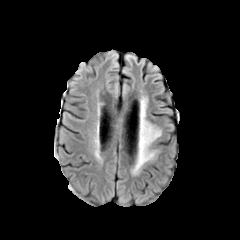
FLAIR magnetic resonance.
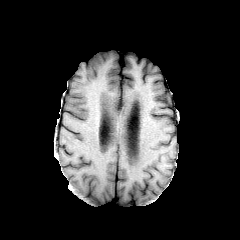
Same slice, T1-weighted MR image.
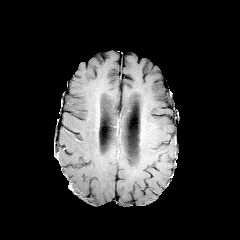
Post-contrast T1-weighted MRI.
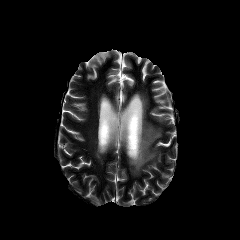
T2-weighted MRI of the same slice.
The edema is located at (left=133, top=98, right=161, bottom=172).